FLAIR MRI.
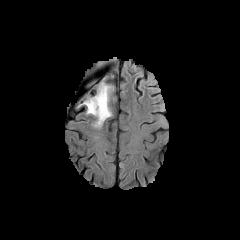
T1-weighted MRI.
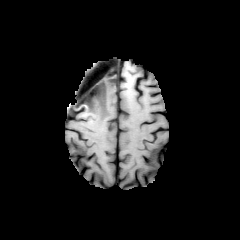
Post-contrast T1-weighted MR image.
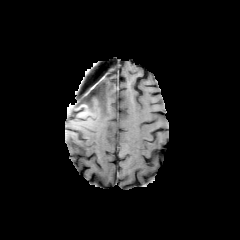
T2-weighted MRI.
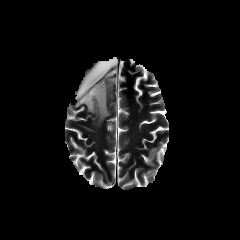
Head
edema: left=79, top=77, right=112, bottom=126